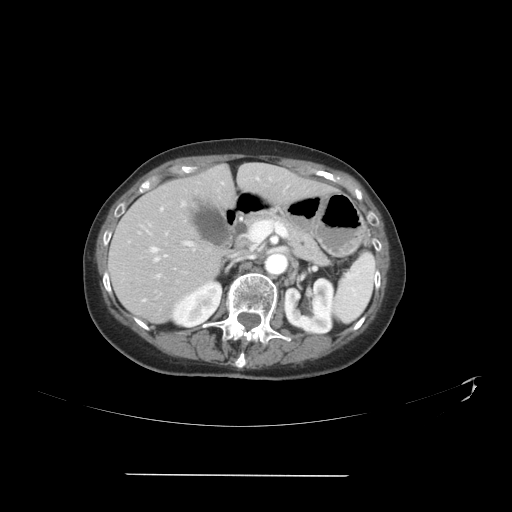 Computed tomography. Abdomen. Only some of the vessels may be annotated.
11 hepatic vessel regions are located at bbox(269, 178, 271, 179); bbox(160, 207, 163, 210); bbox(180, 201, 184, 206); bbox(183, 241, 193, 245); bbox(138, 232, 139, 233); bbox(164, 254, 166, 256); bbox(285, 186, 287, 188); bbox(156, 274, 160, 277); bbox(151, 247, 156, 251); bbox(154, 257, 158, 261); bbox(193, 248, 194, 250).